CT scan slice.
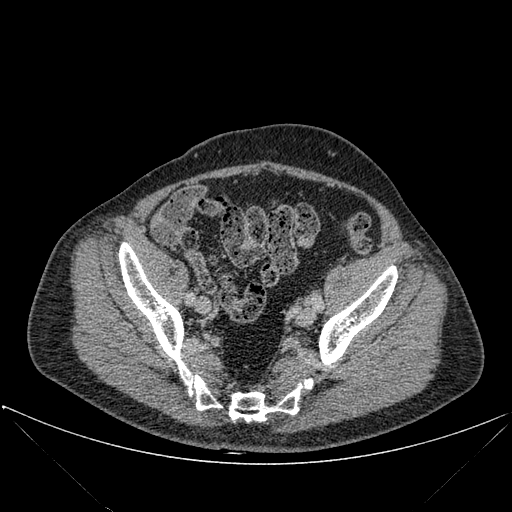
3 bone regions are located at bbox=[229, 379, 312, 421]; bbox=[119, 242, 222, 410]; bbox=[319, 266, 397, 365].